Slice index 36, 512x512, Computed tomography
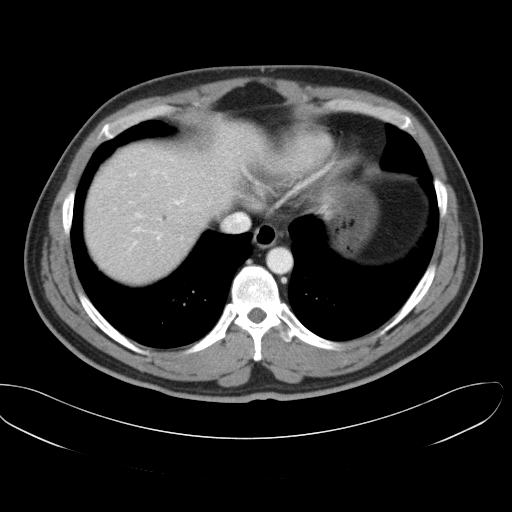

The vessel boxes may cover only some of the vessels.
Hepatic vessel: bounding box 133,227,144,231; 163,173,165,175; 131,241,136,247; 135,213,140,216; 225,214,249,231; 173,194,185,204; 114,208,116,209; 128,248,130,250; 153,171,156,172; 129,173,135,176; 155,233,162,239.